Slice index 39. Brain.
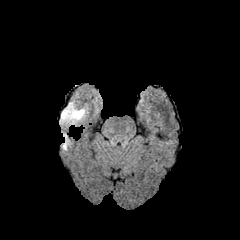
FLAIR magnetic resonance.
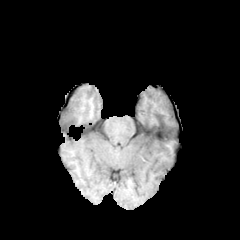
T1-weighted MRI.
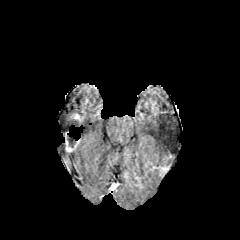
Post-contrast T1-weighted MR image.
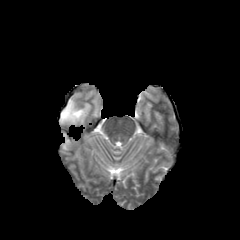
Same slice, T2-weighted MRI.
<segmentation>
  <enhancing_tumor>64 132 80 151</enhancing_tumor>
  <non-enhancing_tumor_core>63 104 79 121, 67 135 76 147</non-enhancing_tumor_core>
  <edema>59 108 78 125, 67 99 88 119</edema>
</segmentation>